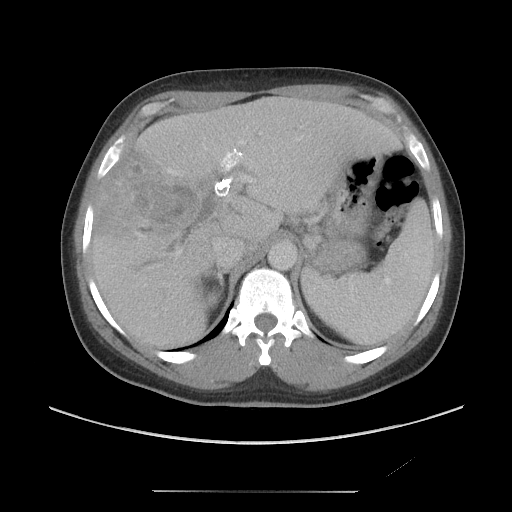 Liver; Image size 512x512; Computed tomography

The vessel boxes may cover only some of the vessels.
* hepatic vessel: (x1=241, y1=176, x2=255, y2=182), (x1=176, y1=252, x2=179, y2=254), (x1=168, y1=168, x2=176, y2=174), (x1=239, y1=140, x2=244, y2=143), (x1=136, y1=232, x2=146, y2=240)
* liver tumor: (x1=95, y1=153, x2=211, y2=235)